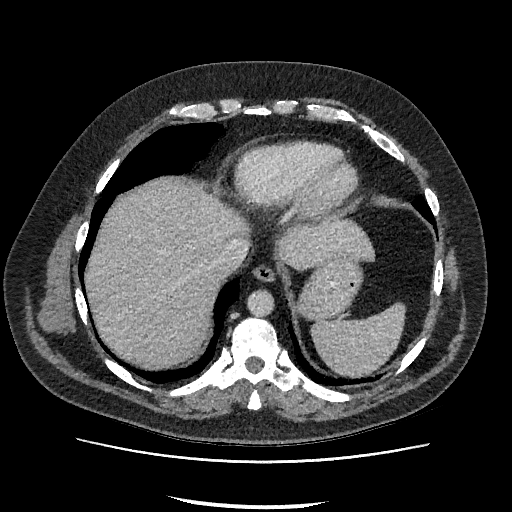 Liver; Computed tomography

Liver = (x1=87, y1=181, x2=247, y2=365), (x1=280, y1=221, x2=374, y2=269).